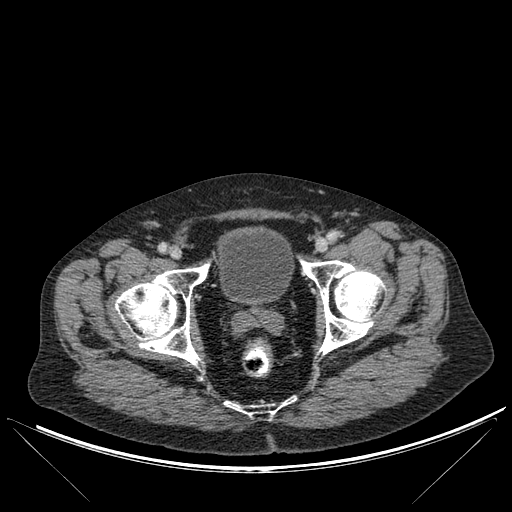 Pelvis, CT slice, Image size 512x512

Segmented structures:
• urinary bladder: (216, 226, 294, 302)
• bone: (300, 260, 383, 354), (115, 263, 209, 365), (224, 397, 296, 415)